FLAIR magnetic resonance.
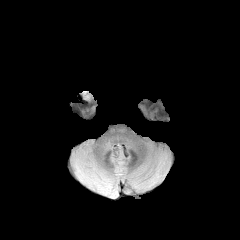
T1-weighted magnetic resonance.
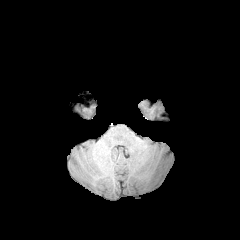
Post-contrast T1-weighted magnetic resonance.
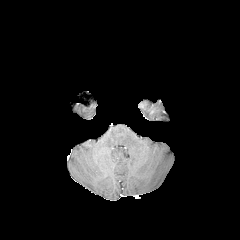
T2-weighted magnetic resonance.
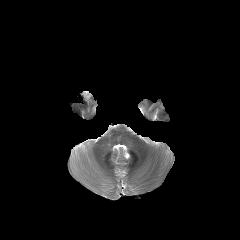
Brain | 240x240 px
edema:
  - <box>100,180,111,193</box>